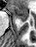

MR image
Anterior hippocampus: bounding box region(11, 5, 28, 20).